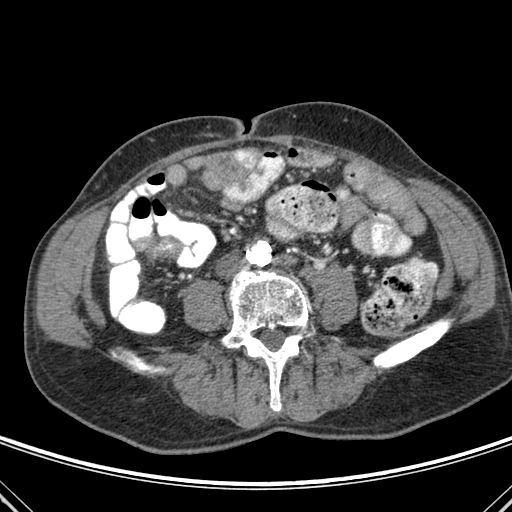

CT slice | 512x512
Bone = 222 271 307 411, 373 320 449 367, 119 353 165 372.